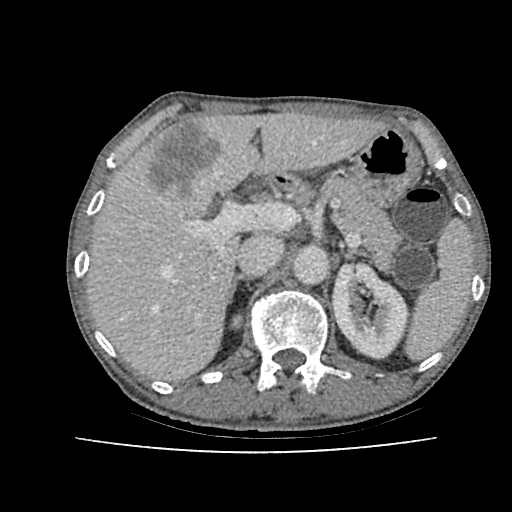
CT
{
  "kidney": [
    "box(333, 265, 406, 357)"
  ],
  "hepatic_lesion": [
    "box(149, 123, 221, 197)"
  ],
  "liver": [
    "box(89, 114, 382, 379)"
  ]
}